Slice index 252. CT scan slice. Abdomen.

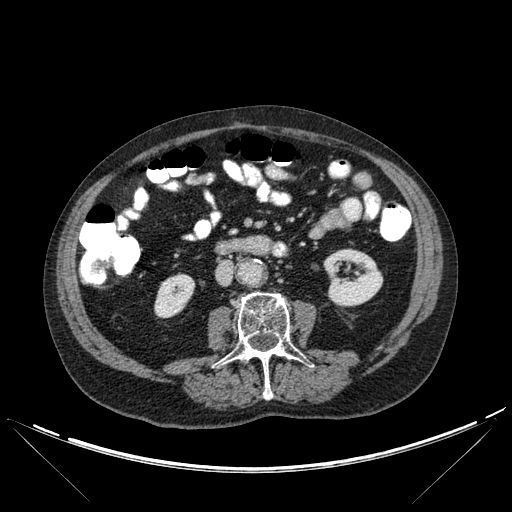
2 kidney regions are located at box=[155, 274, 194, 317]; box=[324, 249, 382, 305]. The bone is bounded by box=[222, 292, 293, 399].